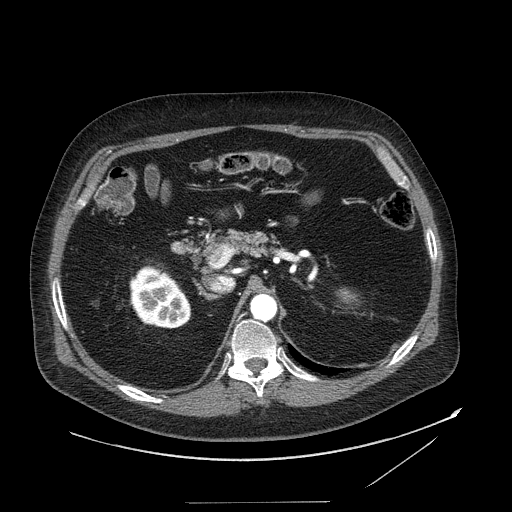 Computed tomography

<segmentation>
  <pancreas><box>203,230,284,262</box></pancreas>
</segmentation>